Slice index 55. CT scan slice. 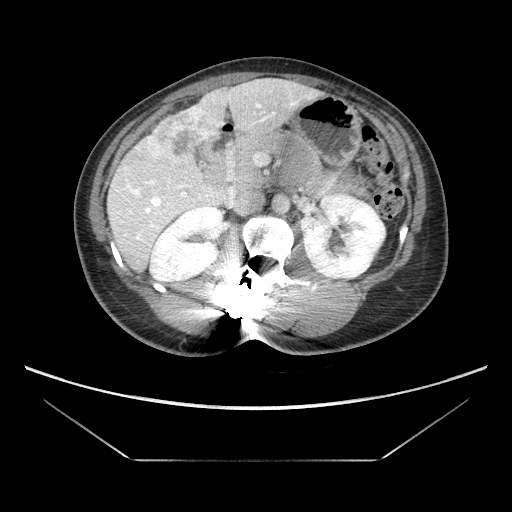 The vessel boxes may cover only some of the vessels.
liver_tumor:
  - 143 106 219 163